CT image
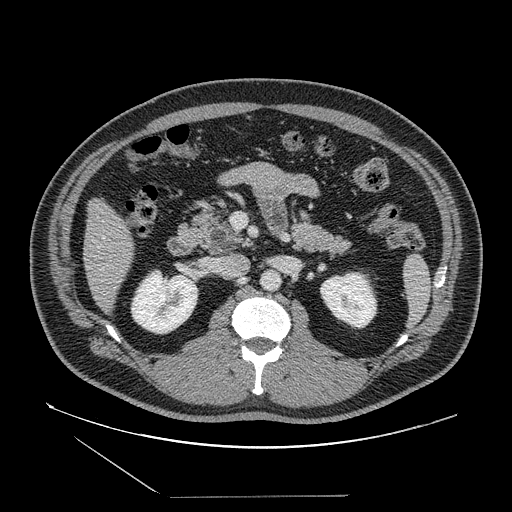 Annotated regions:
- pancreas: <bbox>185, 205, 242, 256</bbox>, <bbox>290, 212, 354, 259</bbox>
- pancreatic tumor: <bbox>208, 227, 230, 250</bbox>